Liver. CT slice. Slice index 385. 512x512.
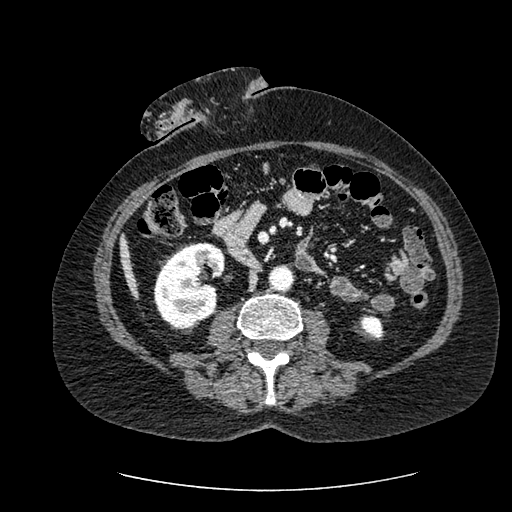

Annotated regions:
- liver: [119, 235, 140, 298]
- kidney: [361, 317, 382, 337], [154, 243, 223, 328]